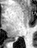

Medial temporal lobe, Image size 37x48, MRI
The posterior hippocampus lies within region(11, 39, 17, 41).